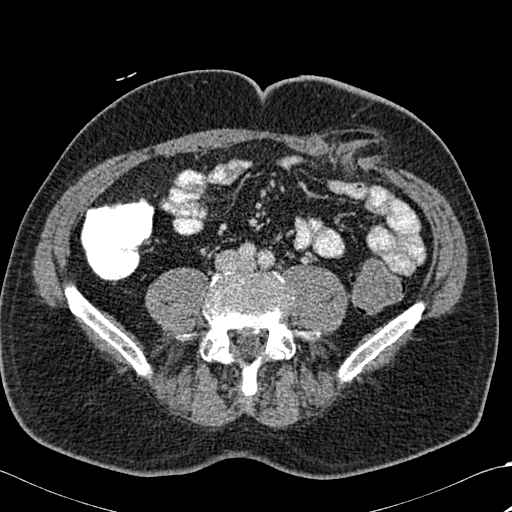
CT
{
  "bone": [
    "x1=338 y1=303 x2=423 y2=380",
    "x1=175 y1=338 x2=186 y2=342",
    "x1=65 y1=286 x2=151 y2=377",
    "x1=200 y1=270 x2=311 y2=399"
  ]
}